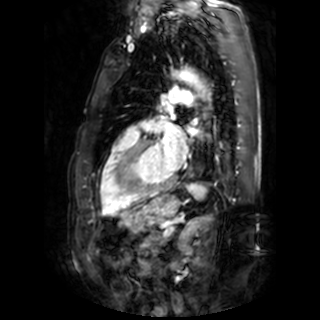 MR image; Cardiac
Segmented structures:
• left atrium: 160, 129, 187, 170